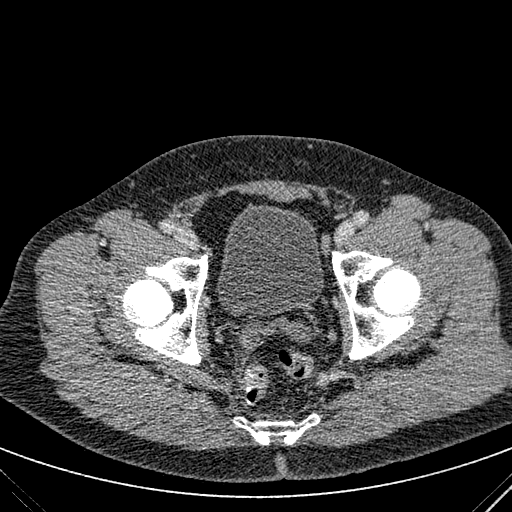

Lower abdomen, CT slice
urinary bladder: [x1=217, y1=203, x2=324, y2=316]